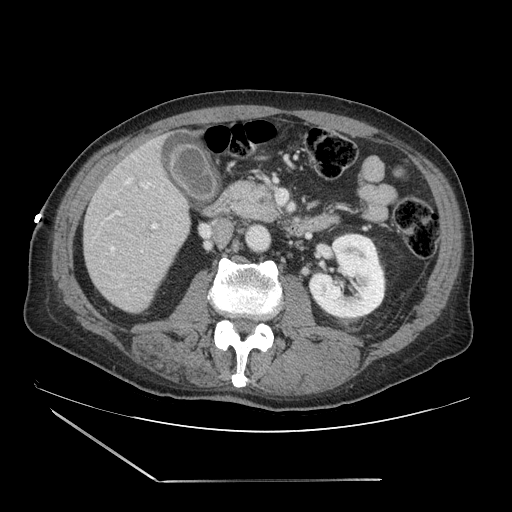 Abdomen; CT scan slice
Pancreas: left=234, top=182, right=279, bottom=222.
Pancreatic tumor: left=255, top=189, right=270, bottom=202.